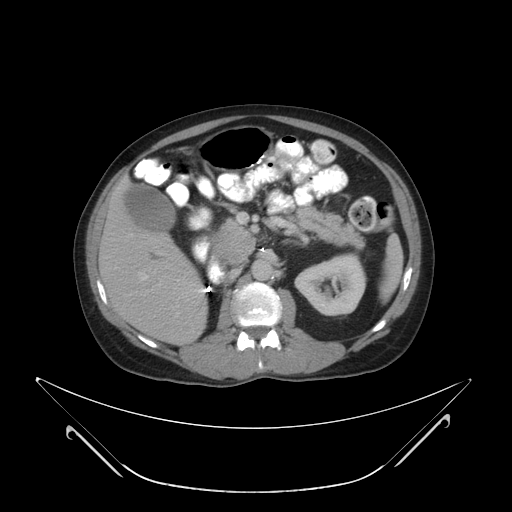
CT.

The pancreatic tumor lies within (x1=215, y1=227, x2=250, y2=259). 2 pancreas regions are located at (x1=212, y1=218, x2=257, y2=266), (x1=289, y1=206, x2=363, y2=250).